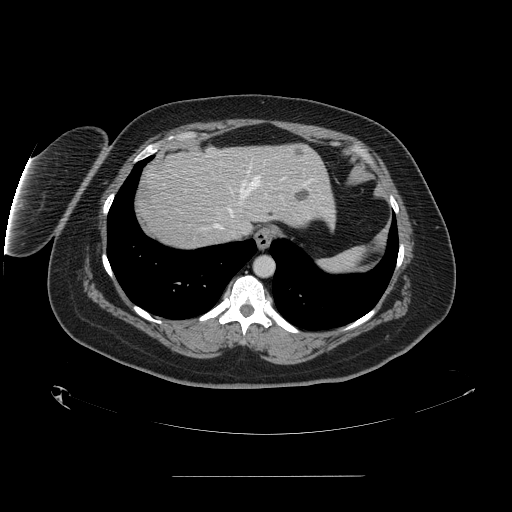 Computed tomography
Spleen at l=318, t=248, r=364, b=274.